Slice 139 of 161. Computed tomography.
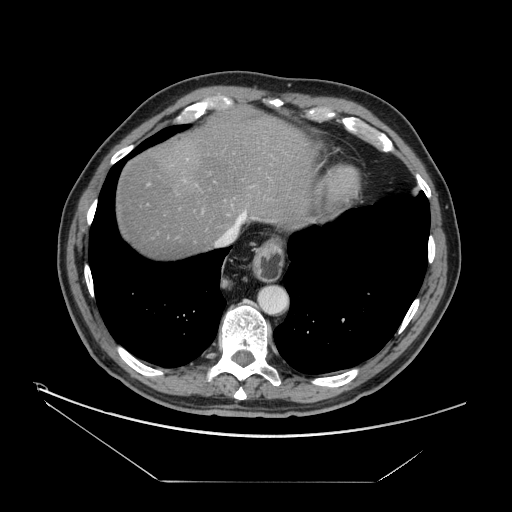 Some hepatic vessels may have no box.
hepatic_vessel:
  - x1=236 y1=213 x2=245 y2=222